FLAIR MRI.
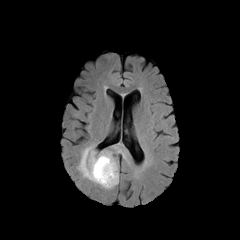
T1-weighted magnetic resonance.
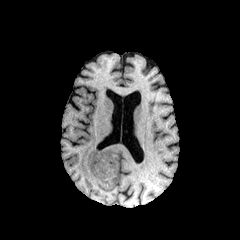
Post-contrast T1-weighted magnetic resonance.
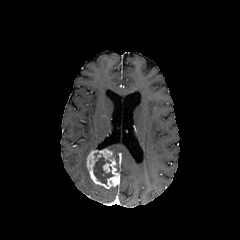
T2-weighted MR image.
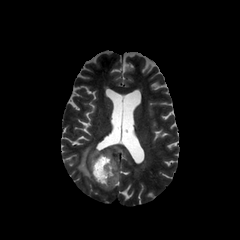
The non-enhancing tumor core is bounded by (93,154,114,185). 2 edema regions appear at (77,144,95,182), (111,144,130,164). The enhancing tumor is at (87,149,120,189).